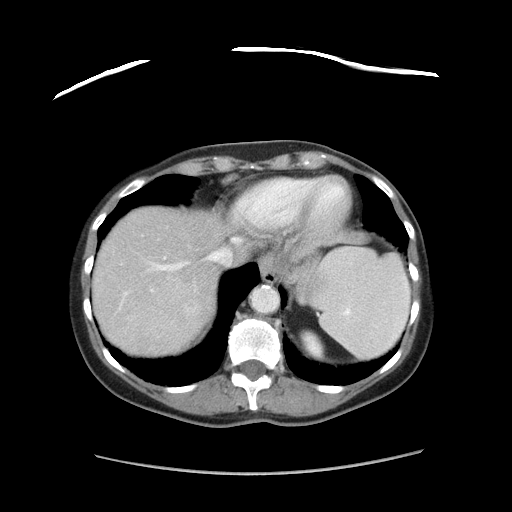
Abdomen, CT image, 512x512

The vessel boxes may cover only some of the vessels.
Liver tumor — (181,292,208,325).
Hepatic vessel — (151,289,152,290), (232,237,242,243), (207,248,232,265), (149,262,187,270), (123,291,127,298), (164,257,165,258), (120,300,122,306).